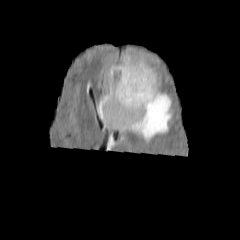
FLAIR MR.
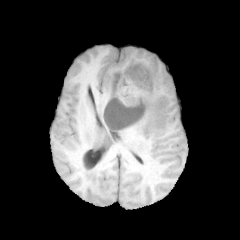
T1-weighted MR.
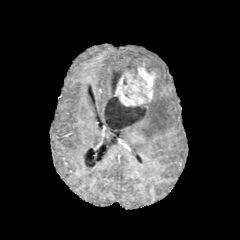
Same slice, post-contrast T1-weighted magnetic resonance.
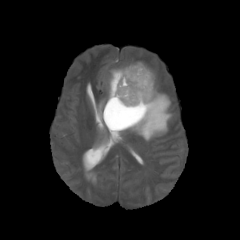
Same slice, T2-weighted MR image.
Head; 240x240 px
The enhancing tumor is at (left=115, top=63, right=156, bottom=105). The non-enhancing tumor core is located at (left=104, top=64, right=148, bottom=129). 3 edema regions are located at (left=127, top=61, right=146, bottom=65), (left=98, top=98, right=105, bottom=120), (left=109, top=86, right=172, bottom=140).